Brain, 240x240
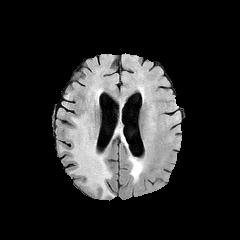
FLAIR MRI.
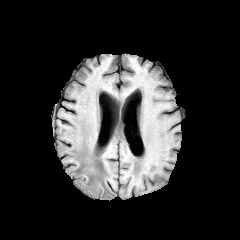
T1-weighted magnetic resonance.
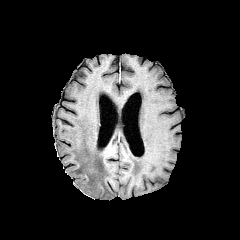
Post-contrast T1-weighted MRI.
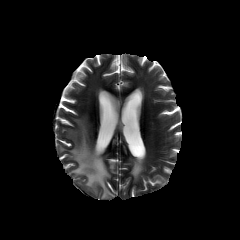
T2-weighted magnetic resonance.
edema:
  - bbox=[70, 120, 111, 196]
  - bbox=[128, 155, 145, 181]